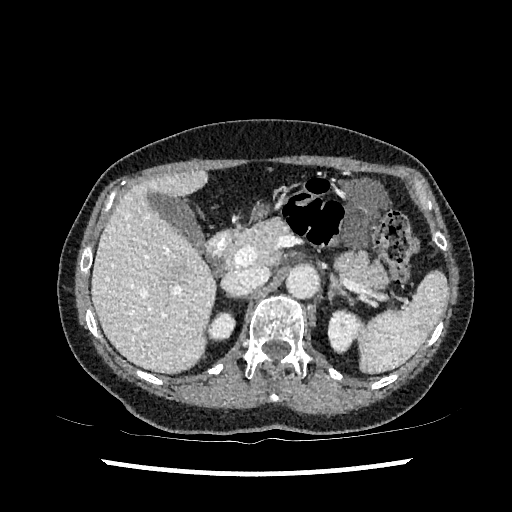 Image size 512x512 | CT image
Liver — region(93, 171, 215, 372).
Focal liver lesion — region(169, 263, 188, 280).
Kidney — region(328, 312, 359, 350); region(209, 314, 229, 334).